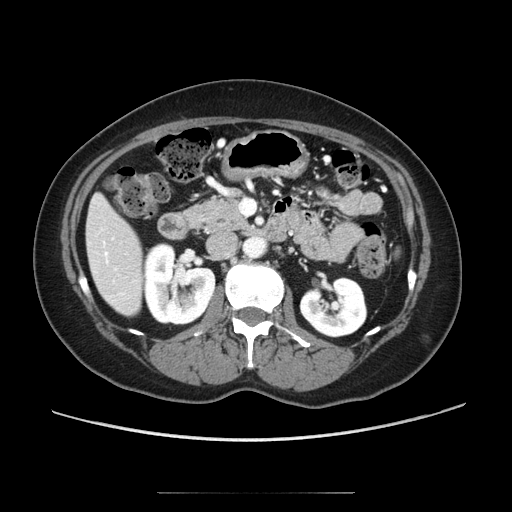 CT | Abdomen

pancreas: (left=186, top=194, right=250, bottom=231)